FLAIR magnetic resonance.
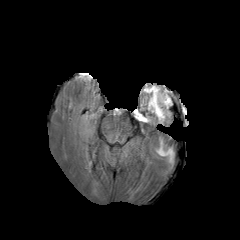
T1-weighted magnetic resonance.
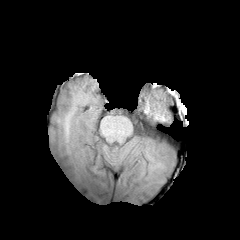
Post-contrast T1-weighted MR.
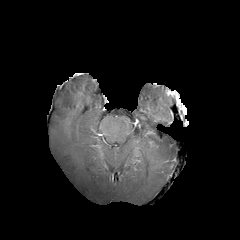
T2-weighted MR image.
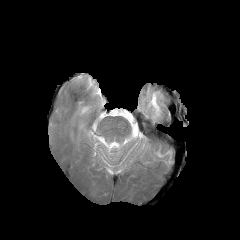
Brain
Edema at 142 85 171 121, 154 142 173 165.